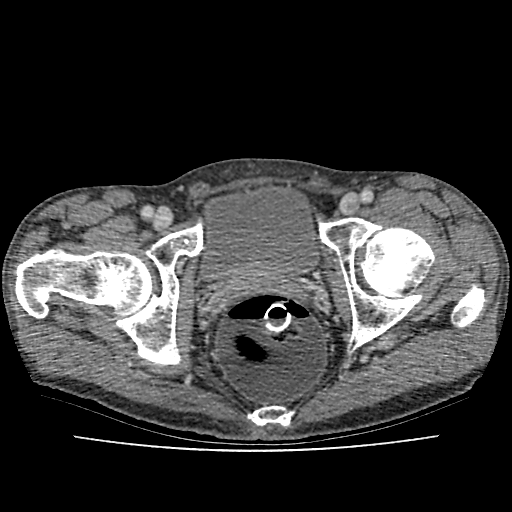 512x512 px; CT; Pelvis
The urinary bladder is located at 194, 183, 315, 281.